MRI slice

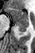

posterior hippocampus: (x1=15, y1=24, x2=28, y2=31), (x1=19, y1=33, x2=22, y2=34) | anterior hippocampus: (x1=9, y1=8, x2=28, y2=23)